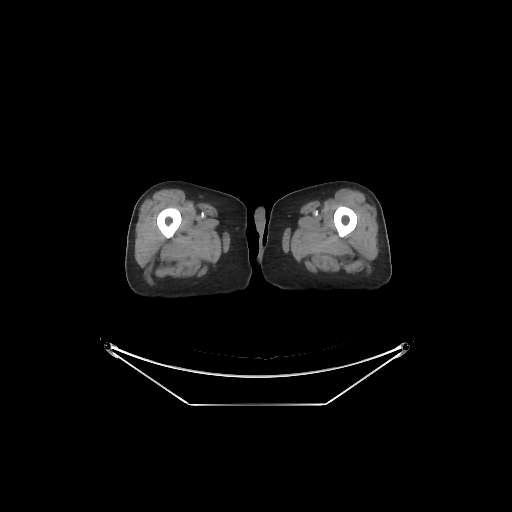

Image size 512x512, CT slice

2 bone regions are bounded by 157 207 181 238, 334 206 356 237.